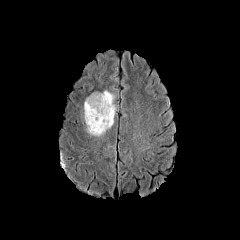
FLAIR MR image.
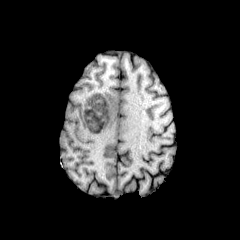
T1-weighted MR image.
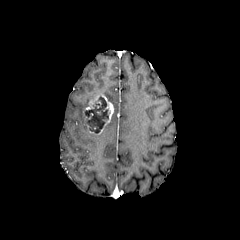
Post-contrast T1-weighted MR.
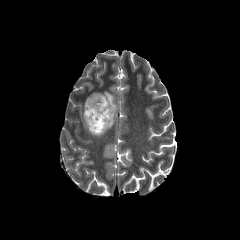
T2-weighted magnetic resonance.
Brain
Enhancing tumor — box=[100, 93, 114, 125]; box=[85, 98, 97, 109].
Non-enhancing tumor core — box=[84, 96, 109, 133].
Edema — box=[103, 104, 116, 132]; box=[103, 91, 115, 102]; box=[83, 92, 100, 110].